CT scan slice. Slice 180/407. 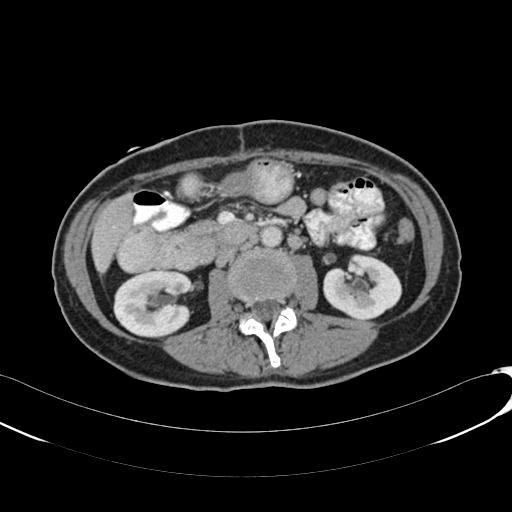

Kidney: bounding box bbox=[324, 256, 400, 319]; bbox=[115, 271, 188, 336].
Liver: bounding box bbox=[92, 193, 133, 271].